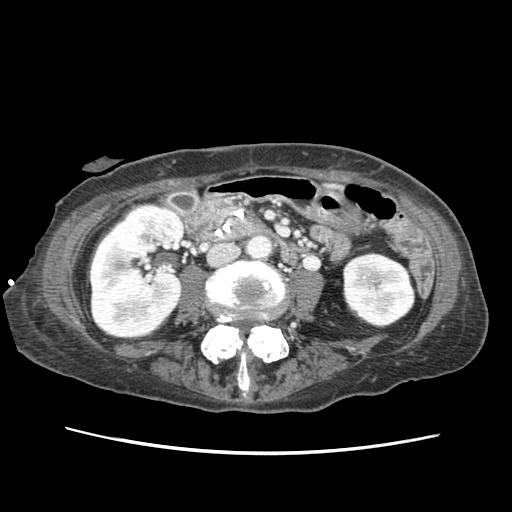
Abdomen | CT slice
pancreas: [234, 214, 263, 235]